Field of view 410x410 mm, CT 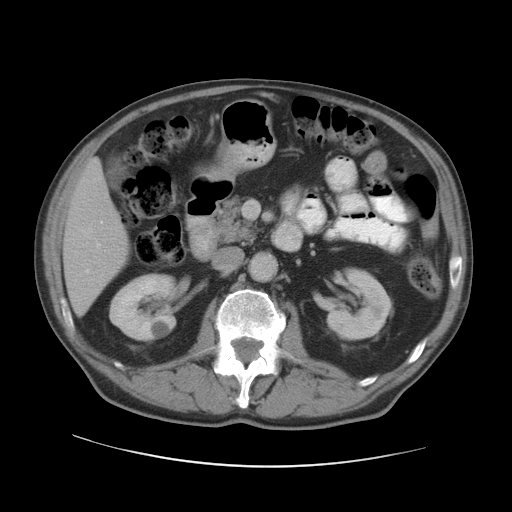
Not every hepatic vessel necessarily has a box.
Hepatic vessel: (99, 178, 100, 179), (86, 269, 89, 271), (105, 193, 106, 195), (96, 239, 99, 247), (83, 243, 87, 246), (67, 230, 70, 234), (81, 227, 91, 238).